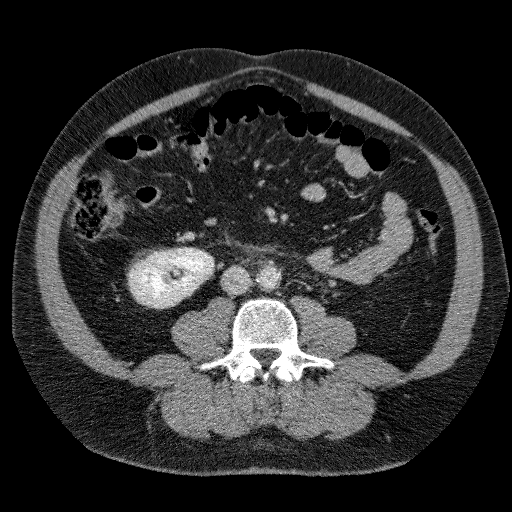
Abdomen. CT image. • kidney: <box>130,248,213,306</box>